Brain | Slice 69/155 | Image size 240x240
FLAIR magnetic resonance.
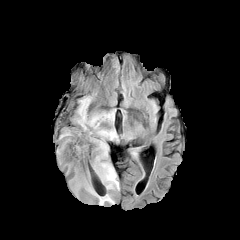
T1-weighted MR image.
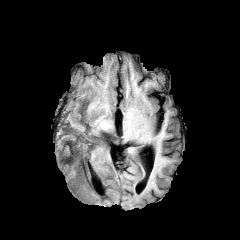
Post-contrast T1-weighted MRI.
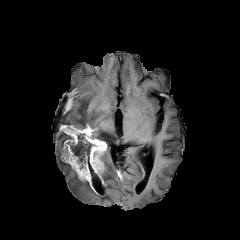
T2-weighted MR.
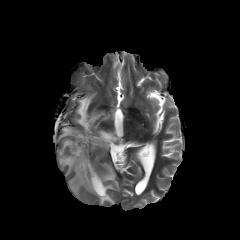
edema:
  - l=60, t=160, r=71, b=173
  - l=71, t=150, r=119, b=205
  - l=59, t=131, r=67, b=143
  - l=74, t=93, r=118, b=143
non-enhancing_tumor_core:
  - l=60, t=132, r=99, b=171
enhancing_tumor:
  - l=61, t=124, r=106, b=183
  - l=70, t=157, r=93, b=189